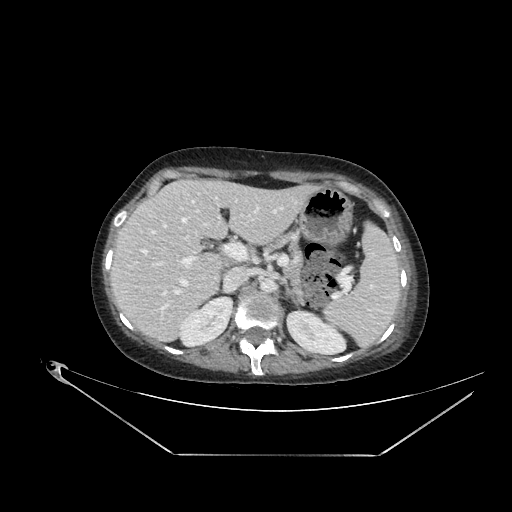

CT scan slice

<segmentation>
  <kidney>x1=287, y1=311, x2=345, y2=354; x1=179, y1=297, x2=232, y2=345</kidney>
  <liver>x1=111, y1=181, x2=316, y2=343</liver>
</segmentation>